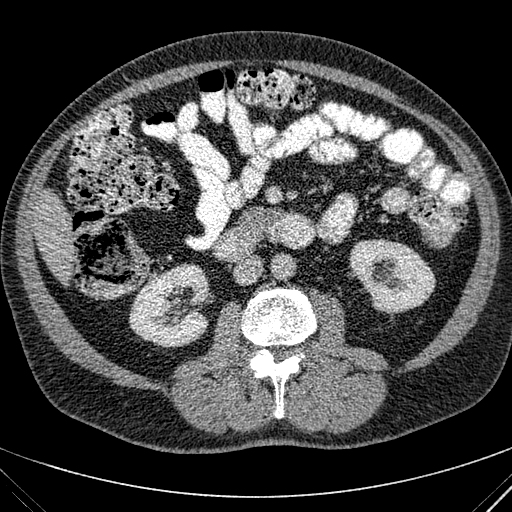
CT image

{
  "kidney": [
    "350,239,434,312",
    "129,263,208,346"
  ],
  "liver": [
    "36,189,72,283"
  ]
}